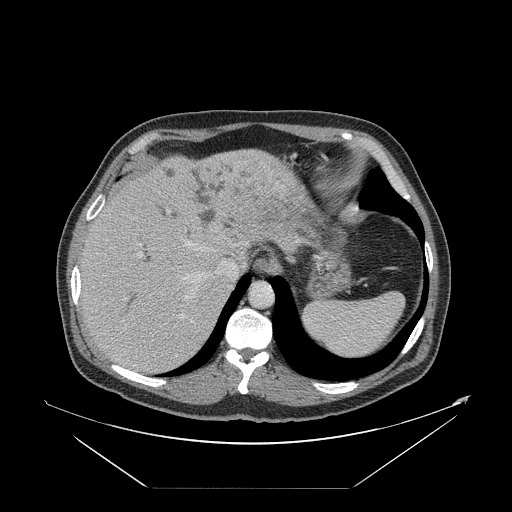 CT slice
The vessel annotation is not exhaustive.
11 hepatic vessel regions are bounded by bbox(178, 316, 184, 318); bbox(123, 298, 126, 300); bbox(181, 259, 238, 299); bbox(172, 268, 176, 268); bbox(181, 239, 214, 251); bbox(167, 210, 169, 212); bbox(139, 243, 141, 245); bbox(190, 320, 193, 322); bbox(246, 242, 248, 245); bbox(137, 251, 141, 257); bbox(215, 178, 220, 184).